CT scan slice

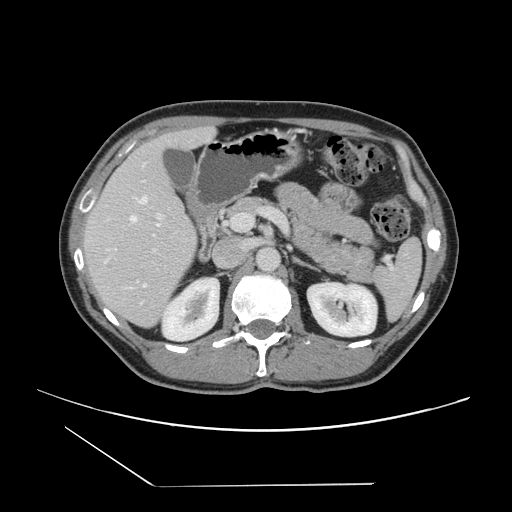 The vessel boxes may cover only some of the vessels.
hepatic vessel: bbox=[132, 196, 134, 198]; bbox=[106, 219, 108, 220]; bbox=[130, 220, 134, 223]; bbox=[136, 198, 140, 199]; bbox=[147, 197, 147, 200]; bbox=[128, 287, 131, 288]; bbox=[122, 287, 126, 288]